CT image
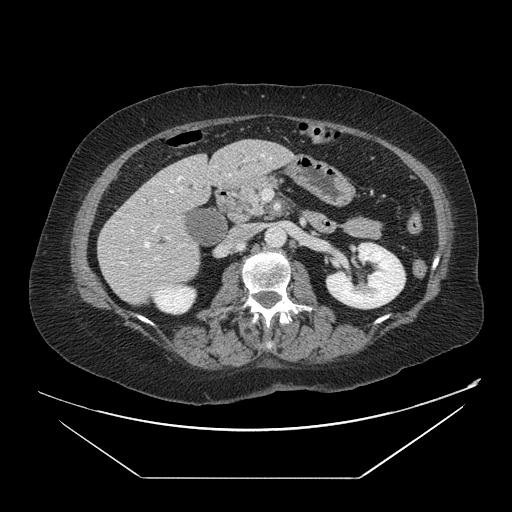 The pancreas lies within box=[241, 175, 279, 213]. The pancreatic tumor is at box=[251, 203, 263, 216].